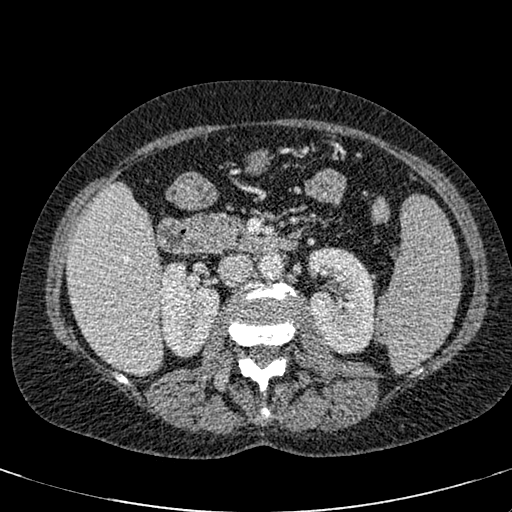 CT scan slice.

2 kidney regions are located at [309,248,373,352], [161,263,218,355]. The liver is located at [66,183,161,374].